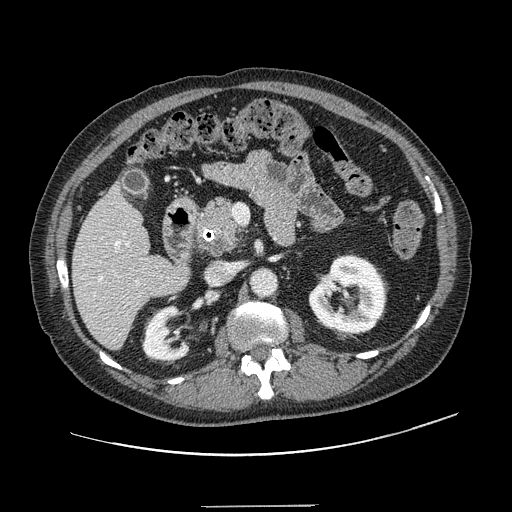
Image size 512x512 | CT scan slice

Pancreas: bounding box rect(194, 196, 239, 256).
Pancreatic tumor: bounding box rect(212, 236, 228, 254).